240x240 px, Field of view 240 mm wide, 1.00 mm slice spacing, Slice 85 of 155
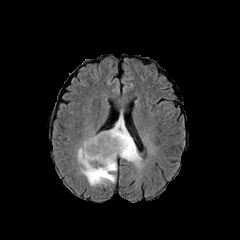
FLAIR MR.
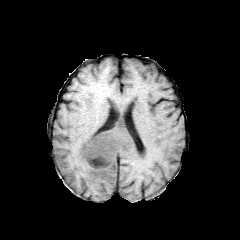
T1-weighted MR image.
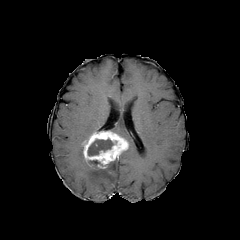
Post-contrast T1-weighted MR image of the same slice.
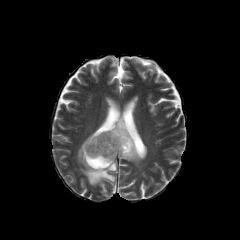
T2-weighted MR image of the same slice.
Non-enhancing tumor core = x1=88, y1=139, x2=112, y2=155.
Edema = x1=76, y1=143, x2=117, y2=186; x1=110, y1=110, x2=143, y2=168.
Enhancing tumor = x1=82, y1=130, x2=130, y2=168.